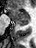
Medial temporal lobe | MRI slice
The anterior hippocampus lies within bbox(8, 7, 28, 21). The posterior hippocampus lies within bbox(17, 22, 27, 25).